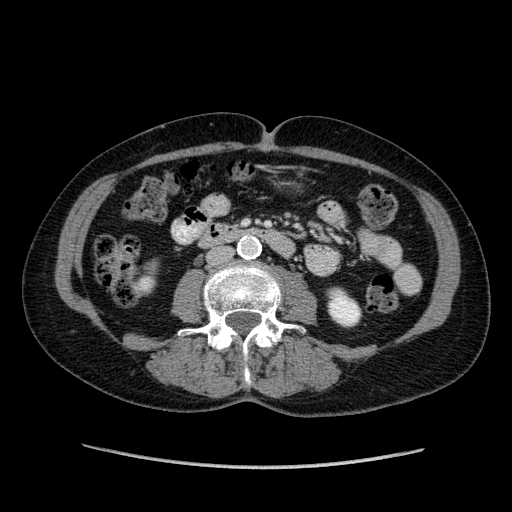
Computed tomography. Abdomen.

Kidney at bbox(141, 279, 149, 288); bbox(330, 293, 359, 324).